FLAIR MRI.
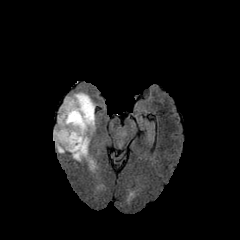
T1-weighted magnetic resonance.
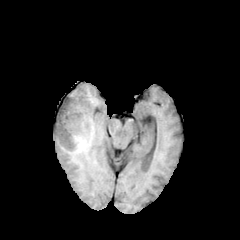
Post-contrast T1-weighted MR image.
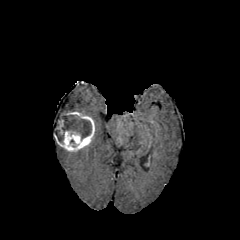
T2-weighted MRI.
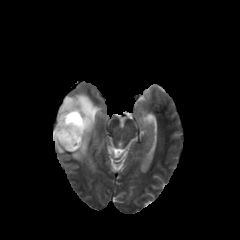
240x240 px
Edema — [x1=67, y1=143, x2=96, y2=172], [x1=53, y1=136, x2=66, y2=154], [x1=57, y1=91, x2=98, y2=132].
Enhancing tumor — [x1=55, y1=118, x2=63, y2=134], [x1=53, y1=112, x2=94, y2=151].
Non-enhancing tumor core — [x1=53, y1=103, x2=91, y2=142].